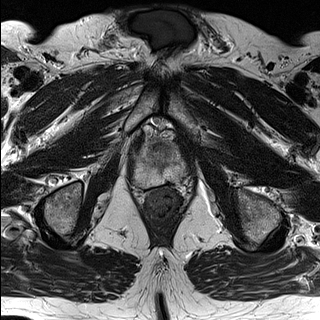
T2-weighted MR.
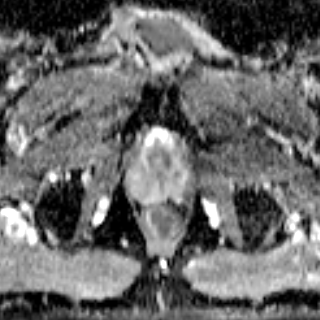
ADC MR image.
Prostate. Image size 320x320.
Segmented structures:
• prostate transition zone: {"x1": 139, "y1": 141, "x2": 177, "y2": 169}
• prostate peripheral zone: {"x1": 133, "y1": 145, "x2": 186, "y2": 185}